Slice 109/155. Head.
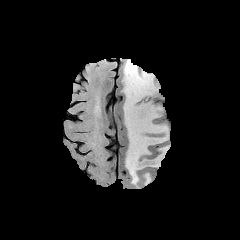
FLAIR MRI.
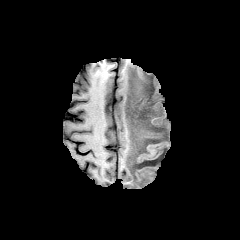
T1-weighted MR image.
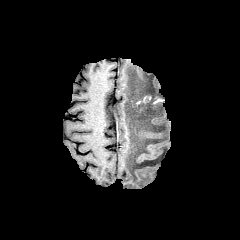
Post-contrast T1-weighted MR image.
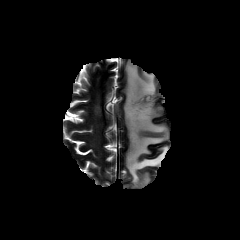
T2-weighted MR.
{
  "non-enhancing_tumor_core": [
    "[133,98,148,116]",
    "[145,159,157,165]"
  ],
  "edema": [
    "[123,61,167,187]"
  ]
}